FLAIR MR.
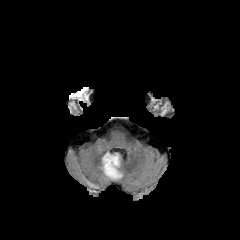
T1-weighted MRI.
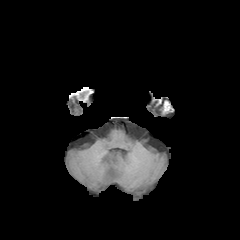
Post-contrast T1-weighted magnetic resonance.
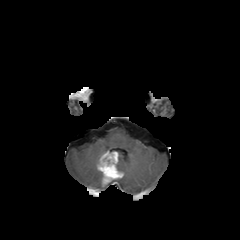
T2-weighted magnetic resonance.
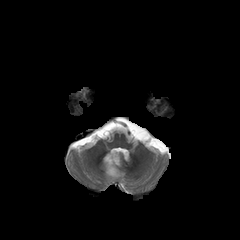
Brain.
The non-enhancing tumor core appears at region(99, 152, 121, 177). The enhancing tumor appears at region(101, 161, 115, 176).